512x512; Computed tomography

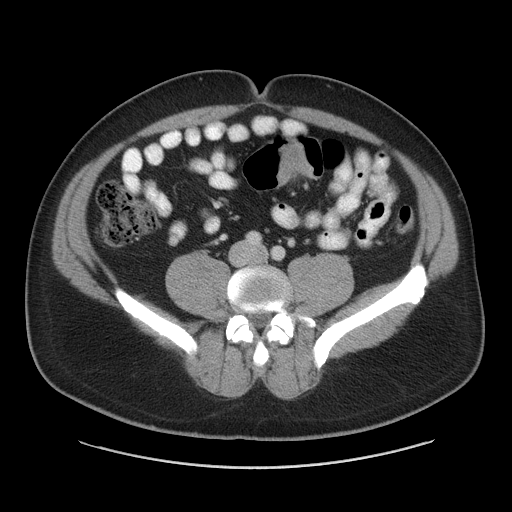

Colon tumor at [x1=276, y1=138, x2=315, y2=186].